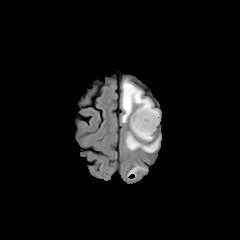
FLAIR MRI.
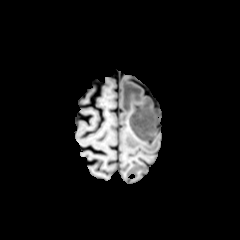
T1-weighted MRI.
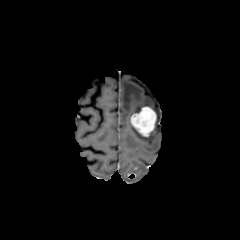
Post-contrast T1-weighted MRI of the same slice.
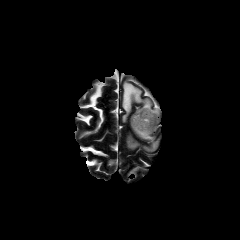
T2-weighted MRI.
Brain
<segmentation>
  <edema>box=[126, 133, 159, 152]; box=[122, 79, 152, 122]; box=[131, 126, 153, 141]</edema>
  <enhancing_tumor>box=[130, 106, 156, 137]</enhancing_tumor>
</segmentation>